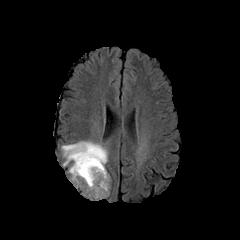
FLAIR MRI.
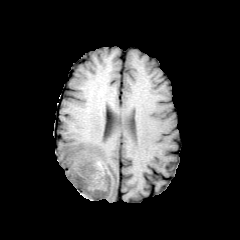
Same slice, T1-weighted MRI.
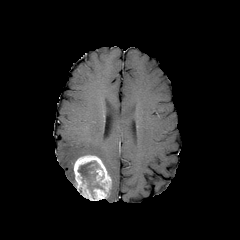
Post-contrast T1-weighted MRI.
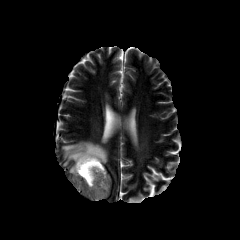
T2-weighted MRI.
Brain, 240x240
{"non-enhancing_tumor_core": ["rect(78, 160, 99, 179)"], "edema": ["rect(61, 140, 108, 181)"], "enhancing_tumor": ["rect(73, 155, 111, 200)"]}